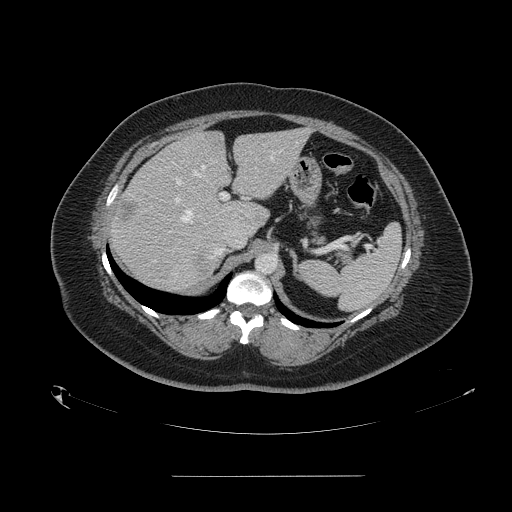

CT scan slice
Spleen: bounding box left=300, top=223, right=402, bottom=310.